FLAIR MR.
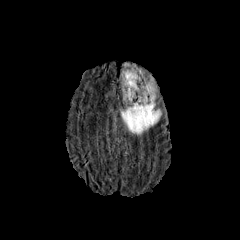
T1-weighted MR.
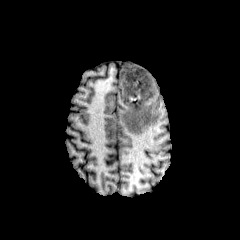
Post-contrast T1-weighted MR image.
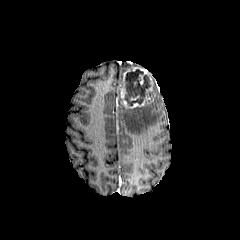
T2-weighted MR image.
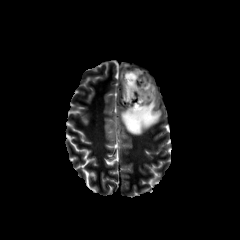
Segmented structures:
* edema: 120 103 164 134
* enhancing tumor: 129 93 141 101, 120 66 156 108
* non-enhancing tumor core: 124 69 150 105